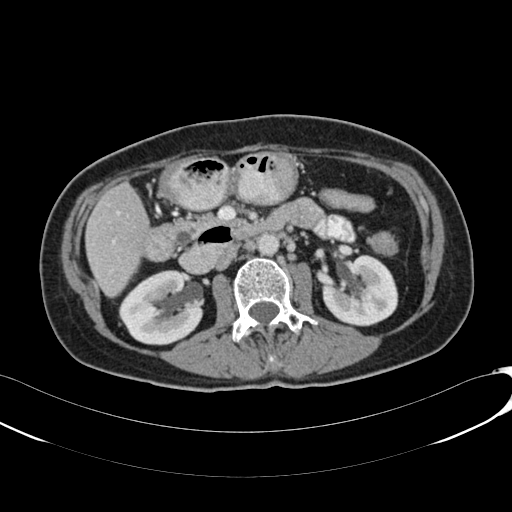

Image size 512x512, CT

kidney:
  - region(323, 256, 396, 324)
  - region(120, 271, 201, 343)
liver:
  - region(85, 184, 148, 297)